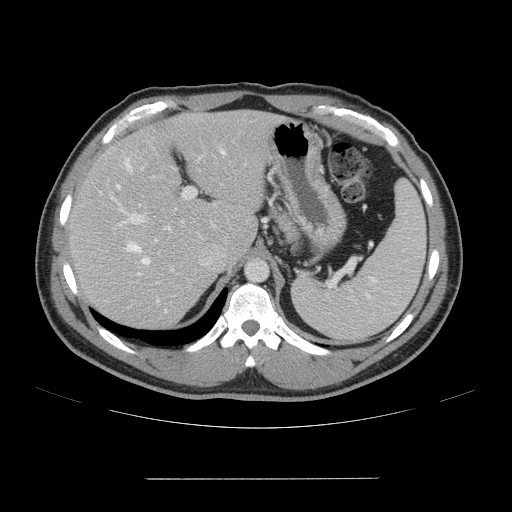
CT scan slice | 512x512 | Liver

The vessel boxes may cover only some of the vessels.
partial: true
hepatic_vessel:
  # 15 of 17 shown
  - box=[119, 221, 126, 225]
  - box=[126, 242, 140, 251]
  - box=[117, 185, 120, 188]
  - box=[99, 191, 101, 193]
  - box=[212, 224, 214, 226]
  - box=[142, 258, 149, 263]
  - box=[181, 220, 183, 222]
  - box=[219, 149, 225, 154]
  - box=[125, 158, 131, 171]
  - box=[111, 194, 122, 210]
  - box=[155, 239, 156, 241]
  - box=[137, 273, 141, 274]
  - box=[182, 187, 195, 199]
  - box=[130, 212, 144, 223]
  - box=[156, 298, 159, 302]